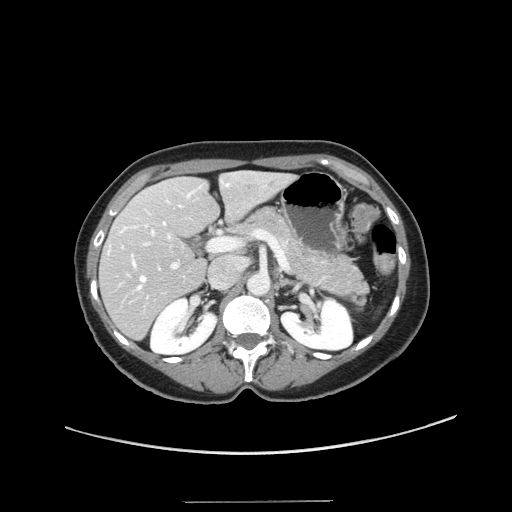
CT, Abdomen
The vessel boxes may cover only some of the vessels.
15 hepatic vessel regions appear at 145 242 148 244, 145 223 147 226, 202 183 204 185, 132 255 135 265, 137 276 145 288, 108 247 109 252, 168 234 170 238, 179 204 180 206, 163 221 165 224, 188 190 194 196, 172 263 178 267, 167 200 168 201, 152 230 154 234, 119 226 126 232, 211 238 235 249.